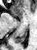

Image size 37x50, MRI

{
  "posterior_hippocampus": [
    "left=15, top=30, right=27, bottom=43"
  ]
}